Slice index 79 | Image width 240 mm | Brain
FLAIR MRI.
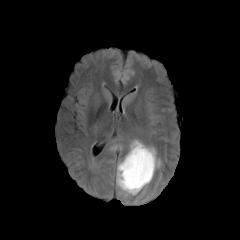
T1-weighted MR image.
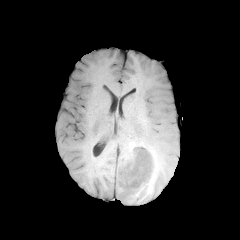
Post-contrast T1-weighted magnetic resonance.
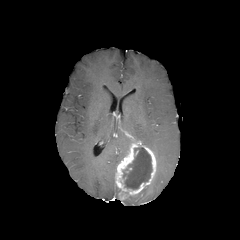
T2-weighted magnetic resonance.
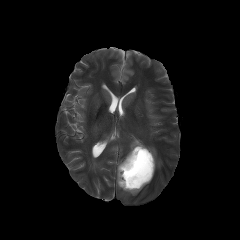
edema: {"x1": 141, "y1": 141, "x2": 161, "y2": 168}, {"x1": 117, "y1": 138, "x2": 141, "y2": 165} | enhancing tumor: {"x1": 115, "y1": 141, "x2": 155, "y2": 200} | non-enhancing tumor core: {"x1": 123, "y1": 147, "x2": 152, "y2": 188}